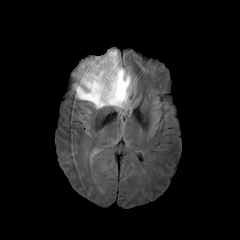
FLAIR MR.
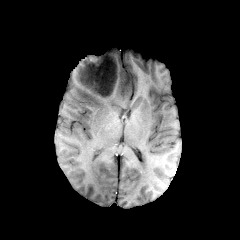
T1-weighted MR image.
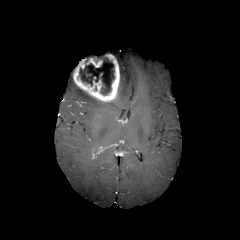
Same slice, post-contrast T1-weighted MR.
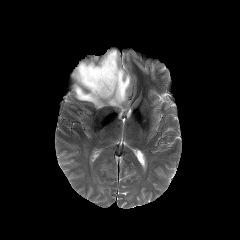
T2-weighted MRI of the same slice.
<segmentation>
  <enhancing_tumor>box(73, 54, 119, 103); box(87, 58, 102, 67)</enhancing_tumor>
  <edema>box(73, 49, 135, 116)</edema>
  <non-enhancing_tumor_core>box(79, 52, 117, 94); box(118, 62, 122, 91)</non-enhancing_tumor_core>
</segmentation>